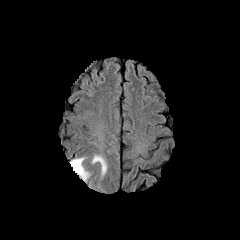
FLAIR MRI.
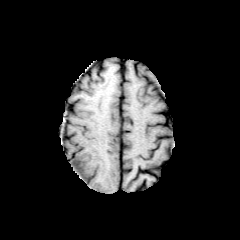
T1-weighted MR.
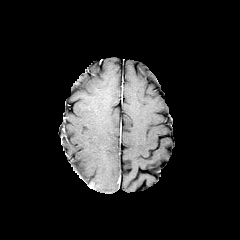
Post-contrast T1-weighted MR image.
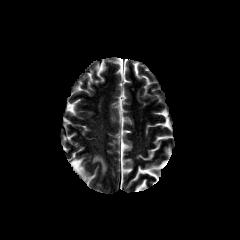
T2-weighted MR image.
240x240 px | Head
Edema = 70,157,89,180; 92,154,106,175.